512x512 px. CT scan slice.
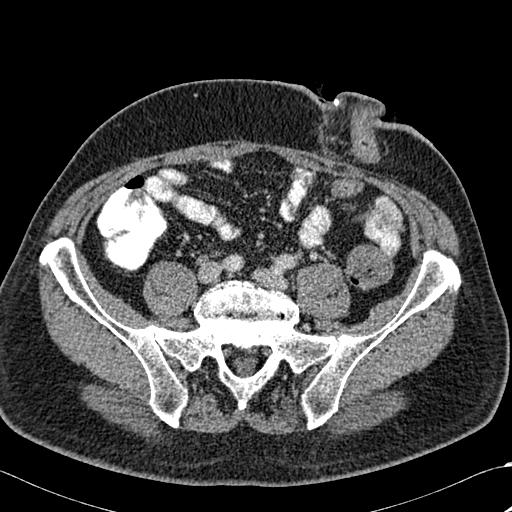

bone: (40,238,460,428)